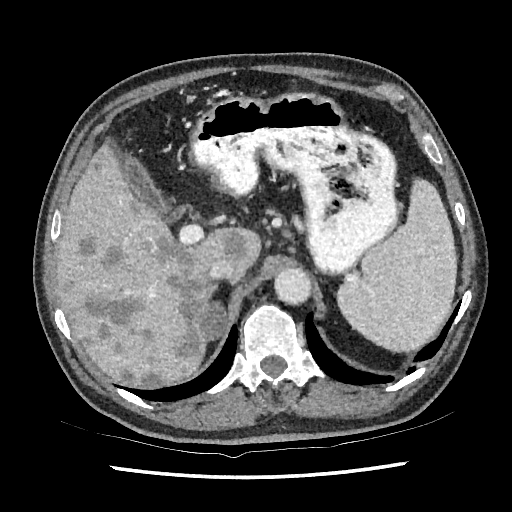
Liver | CT
Liver — box=[189, 229, 259, 283]; box=[194, 314, 200, 333]; box=[56, 141, 204, 385].
Hepatic lesion — box=[105, 246, 127, 266]; box=[85, 295, 144, 338]; box=[153, 238, 212, 359]; box=[121, 370, 131, 380]; box=[140, 327, 153, 342]; box=[220, 231, 244, 260]; box=[77, 238, 95, 257]; box=[142, 370, 163, 385]; box=[115, 341, 123, 353].